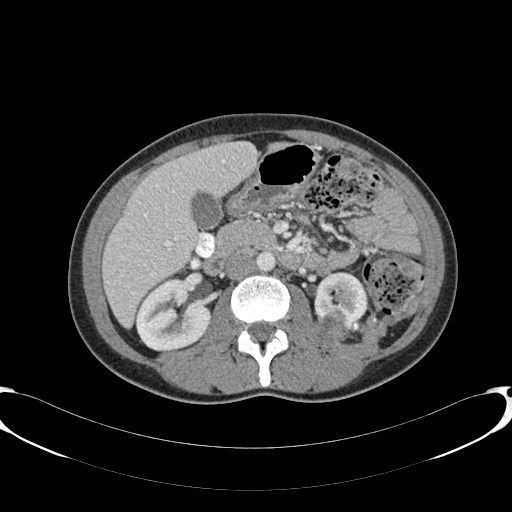
Computed tomography
<segmentation>
  <liver>(x1=103, y1=142, x2=256, y2=326), (x1=269, y1=143, x2=287, y2=152)</liver>
  <kidney>(x1=137, y1=279, x2=209, y2=349), (x1=315, y1=273, x2=366, y2=333)</kidney>
</segmentation>